Computed tomography. 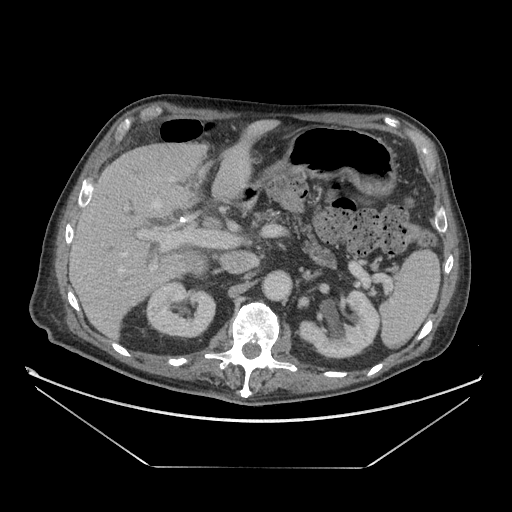 pancreas: <box>256,211,335,267</box>